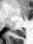
MRI, Medial temporal lobe
The posterior hippocampus is at 14:28:24:36.